CT slice | Field of view 496 mm wide, 1.50 mm slice spacing | Abdomen 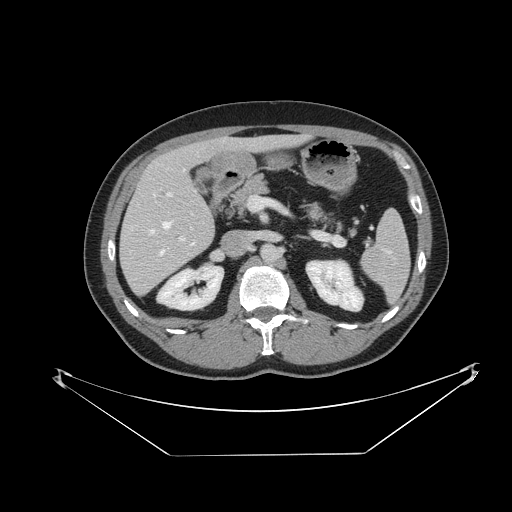
Segmented structures:
* spleen: rect(362, 211, 409, 302)